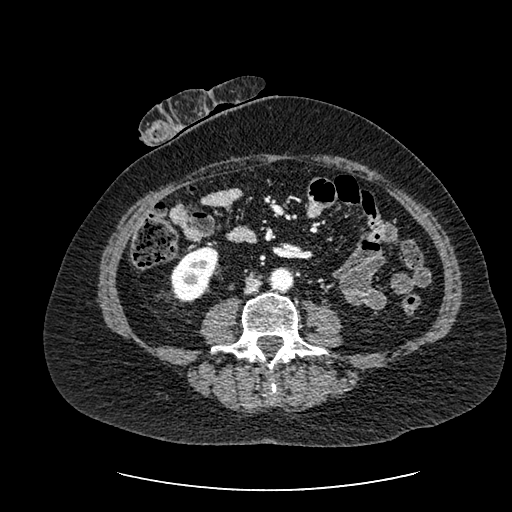 Abdomen, CT

Kidney: (171,247,217,300).